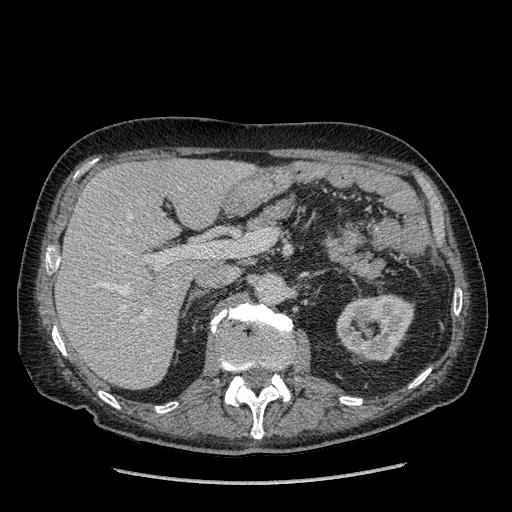
CT image | Abdomen
<segmentation>
  <kidney>(337,294,413,360)</kidney>
  <liver>(55,158,256,389)</liver>
</segmentation>